FLAIR MRI.
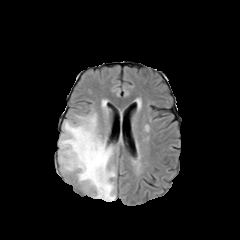
T1-weighted MR image.
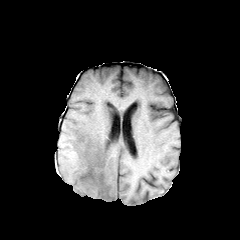
Post-contrast T1-weighted MRI.
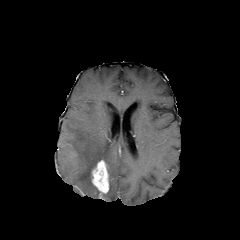
T2-weighted MR image.
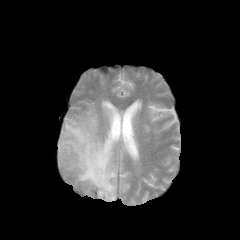
Findings:
• enhancing tumor: box=[92, 160, 109, 195]
• edema: box=[58, 112, 116, 201]